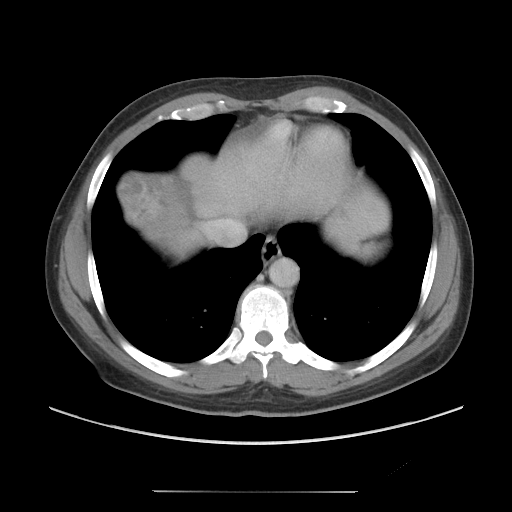 Liver | CT slice | 512x512
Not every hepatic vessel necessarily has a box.
The hepatic vessel is at (204, 219, 234, 235). The liver tumor lies within (122, 176, 170, 225).